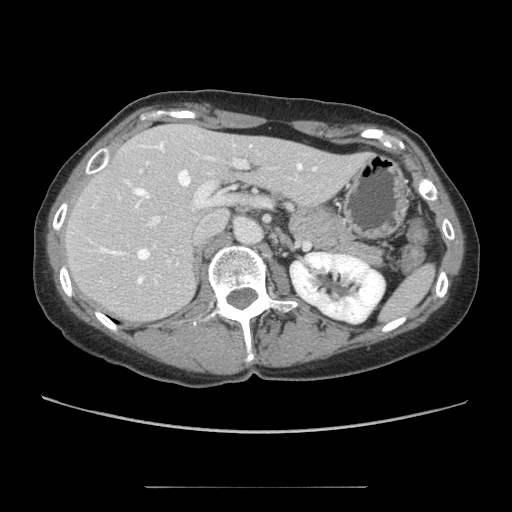

CT slice

pancreas: 289, 204, 355, 251